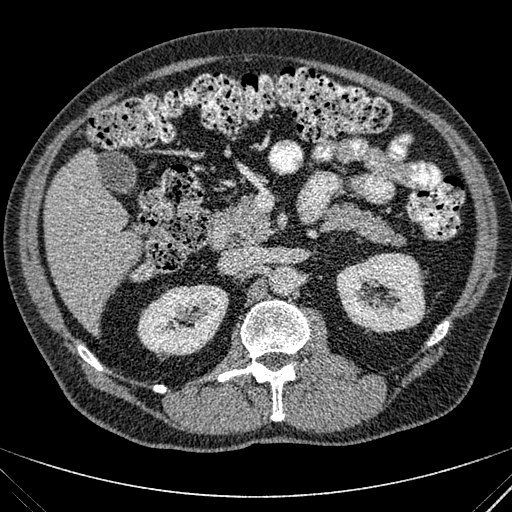
CT image
2 kidney regions are located at 138,285,228,354; 337,253,424,331. The liver lies within 43,149,141,335.